Computed tomography. Field of view 358 mm wide, 1.50 mm slice spacing.

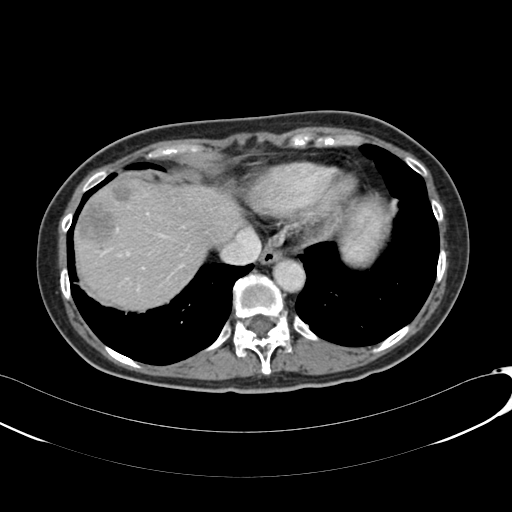
<segmentation>
  <hepatic_lesion>112 184 130 201, 80 204 112 241</hepatic_lesion>
  <liver>75 180 242 307</liver>
</segmentation>